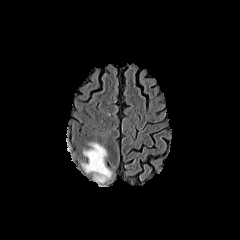
FLAIR MRI.
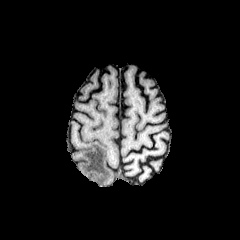
T1-weighted MRI.
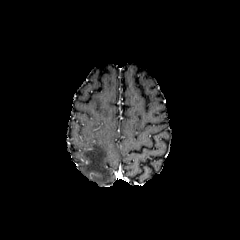
Post-contrast T1-weighted MR image.
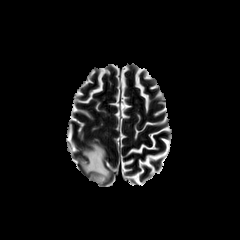
T2-weighted MR.
Head.
Edema at <box>83,144,111,183</box>.